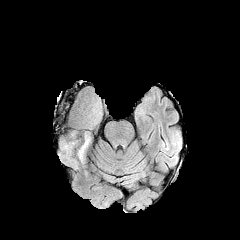
FLAIR MR.
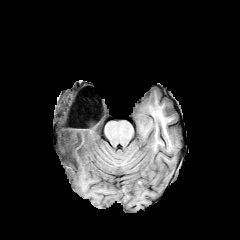
Same slice, T1-weighted magnetic resonance.
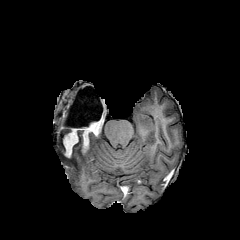
Post-contrast T1-weighted MR image.
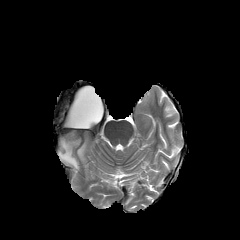
T2-weighted MRI.
240x240 px
edema:
  - 77, 150, 85, 161
  - 60, 154, 77, 168
non-enhancing_tumor_core:
  - 78, 96, 101, 126
  - 64, 124, 98, 153
enhancing_tumor:
  - 63, 138, 77, 157
  - 85, 121, 99, 129
  - 83, 131, 89, 150